FLAIR magnetic resonance.
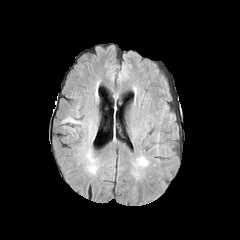
T1-weighted MR image.
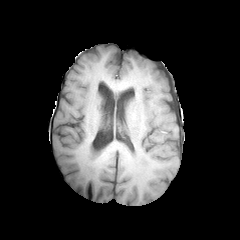
Post-contrast T1-weighted MRI.
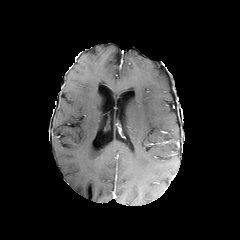
T2-weighted magnetic resonance.
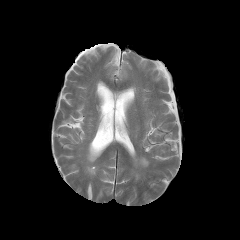
Image size 240x240
edema: (133, 156, 149, 168)